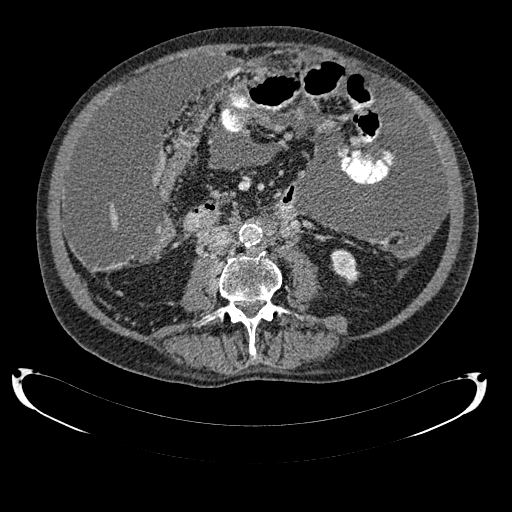
CT | Liver
{"kidney": ["x1=331 y1=250 x2=357 y2=282"], "liver": ["x1=109 y1=204 x2=118 y2=230"]}